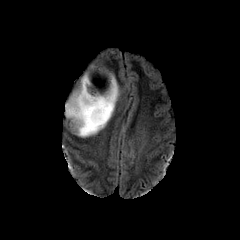
FLAIR magnetic resonance.
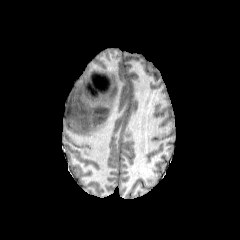
T1-weighted magnetic resonance.
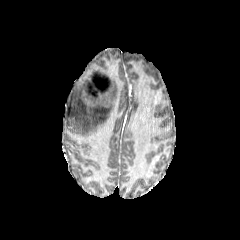
Post-contrast T1-weighted MRI.
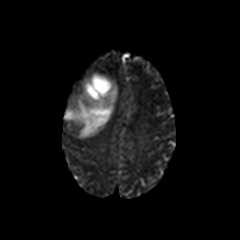
T2-weighted MRI.
Head; 240x240 px
Edema at l=65, t=75, r=119, b=137.